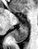 Hippocampus, Magnetic resonance
Posterior hippocampus: bbox=[14, 26, 28, 42].